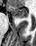
MRI. Medial temporal lobe. 36x46 px.
The anterior hippocampus is bounded by <box>7,6,27,18</box>.